Slice 262/519; Field of view 320 mm wide, 0.80 mm slice spacing; Abdomen; 512x512 px; Computed tomography 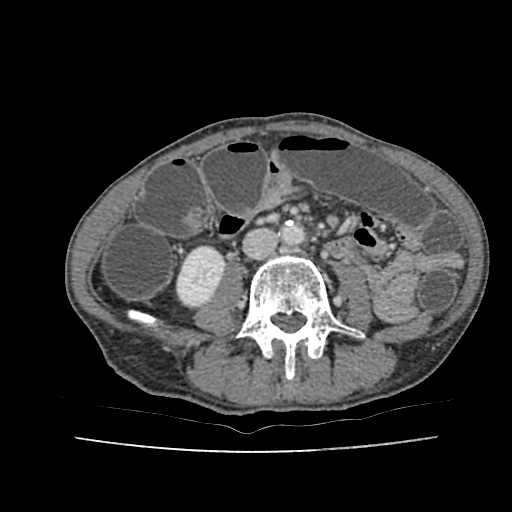 Kidney — [177,247,224,305].